FLAIR MR image.
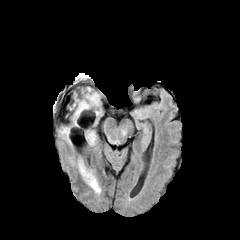
T1-weighted magnetic resonance.
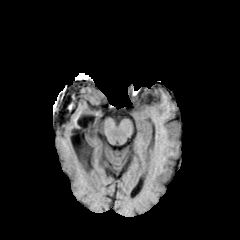
Post-contrast T1-weighted MRI.
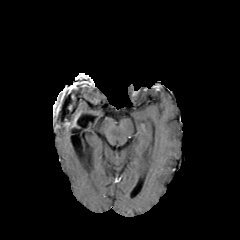
T2-weighted MR image.
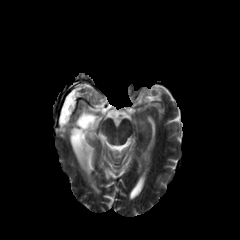
edema: rect(74, 87, 100, 115); rect(78, 159, 100, 194); rect(61, 126, 70, 140)